Slice 91 of 155
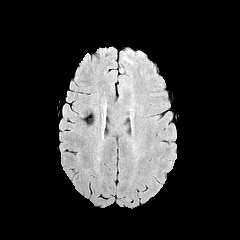
FLAIR MR.
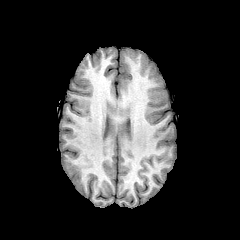
T1-weighted MR.
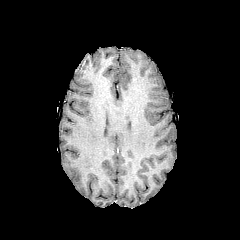
Same slice, post-contrast T1-weighted MRI.
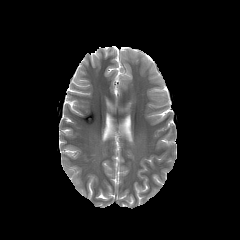
T2-weighted MR of the same slice.
edema:
  - x1=123, y1=49, x2=143, y2=60
  - x1=120, y1=68, x2=129, y2=77